CT scan slice; Slice 24 of 39

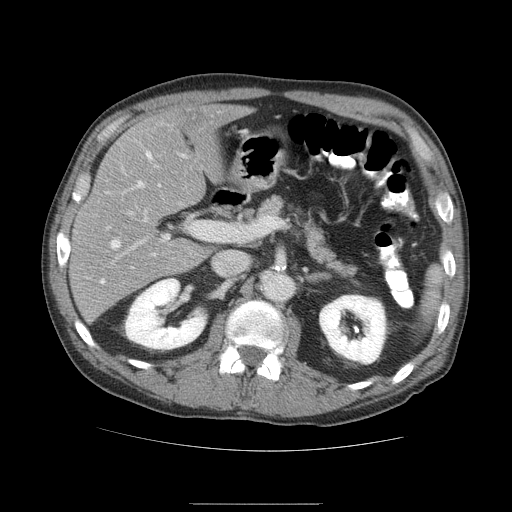
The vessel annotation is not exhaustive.
liver tumor: box=[93, 184, 107, 197] | hepatic vessel: box=[151, 254, 155, 254]; box=[154, 165, 156, 166]; box=[111, 240, 119, 248]; box=[147, 152, 151, 158]; box=[143, 210, 147, 220]; box=[158, 184, 160, 186]; box=[129, 239, 144, 249]; box=[178, 153, 186, 157]; box=[122, 166, 123, 171]; box=[107, 227, 108, 228]; box=[101, 279, 103, 283]; box=[187, 216, 248, 239]; box=[161, 234, 168, 241]; box=[129, 211, 133, 214]; box=[131, 181, 143, 188]